FLAIR MR.
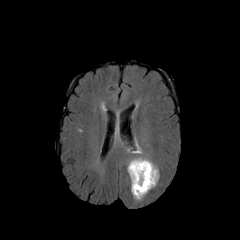
T1-weighted MRI.
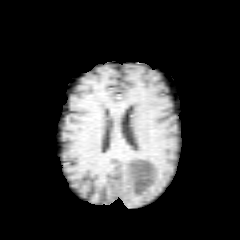
Post-contrast T1-weighted magnetic resonance.
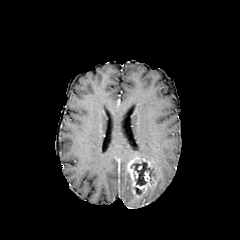
T2-weighted MR image.
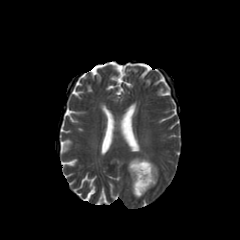
Head; 240x240 px
edema: rect(132, 137, 142, 153); rect(127, 157, 159, 199) | non-enhancing tumor core: rect(133, 162, 151, 185) | enhancing tumor: rect(127, 160, 152, 190)